Computed tomography | Field of view 496x496 mm

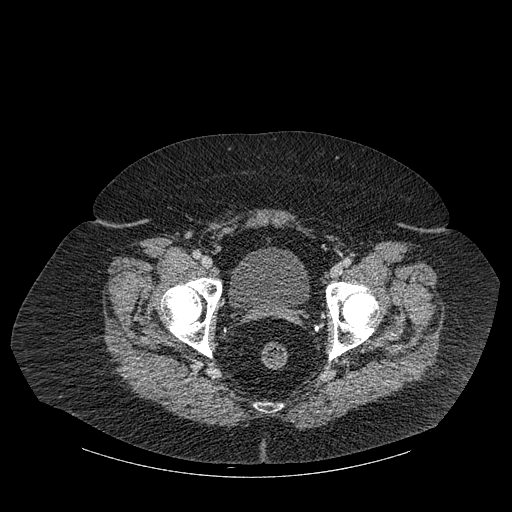

{
  "urinary_bladder": [
    "(230,246,309,321)"
  ],
  "bone": [
    "(161,278,221,357)",
    "(326,282,378,360)",
    "(254,403,282,411)"
  ]
}